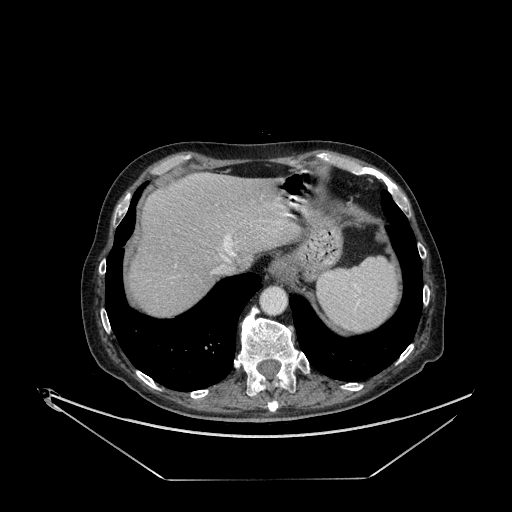 512x512; CT scan slice
The liver lies within x1=129 y1=173 x2=296 y2=315.